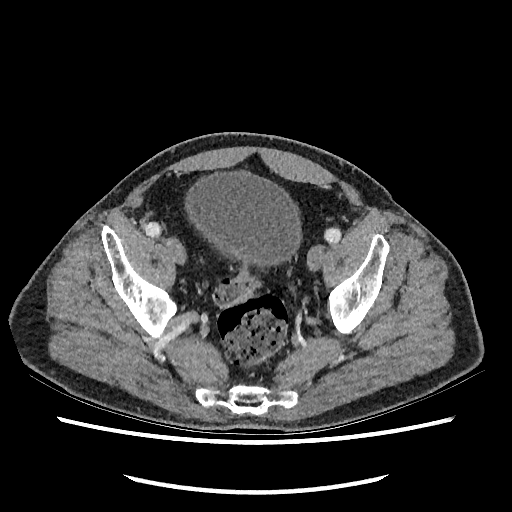

Pelvis | CT

The urinary bladder is bounded by (185, 171, 301, 267).